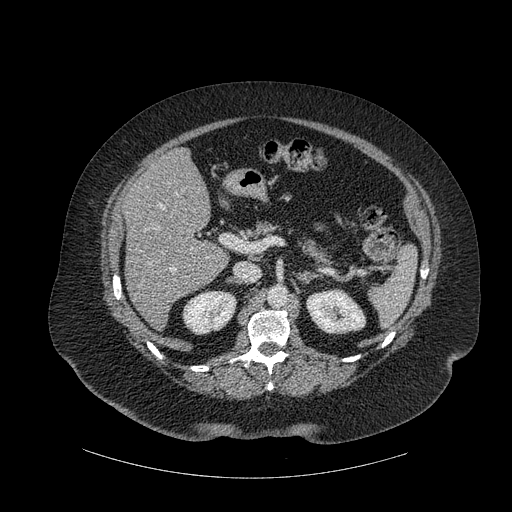 CT scan slice. Abdomen.
Segmented structures:
• bone: {"x1": 382, "y1": 332, "x2": 394, "y2": 346}, {"x1": 191, "y1": 366, "x2": 208, "y2": 371}, {"x1": 147, "y1": 342, "x2": 161, "y2": 358}, {"x1": 230, "y1": 310, "x2": 289, "y2": 374}, {"x1": 343, "y1": 355, "x2": 360, "y2": 361}, {"x1": 421, "y1": 269, "x2": 428, "y2": 278}, {"x1": 113, "y1": 275, "x2": 120, "y2": 299}
• liver: {"x1": 123, "y1": 149, "x2": 228, "y2": 330}
• kidney: {"x1": 307, "y1": 290, "x2": 365, "y2": 332}, {"x1": 183, "y1": 291, "x2": 235, "y2": 333}